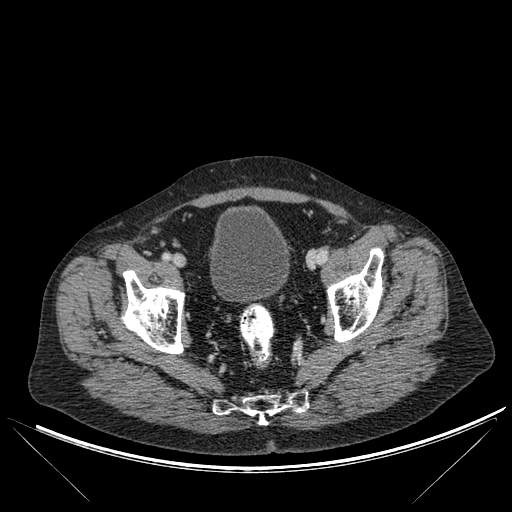 Pelvis. Computed tomography.

The urinary bladder lies within 210 206 289 302. 3 bone regions are located at 327 248 383 341, 122 270 184 353, 213 392 308 424.